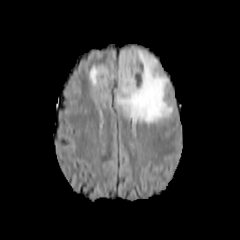
FLAIR MR.
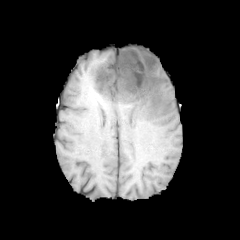
T1-weighted magnetic resonance.
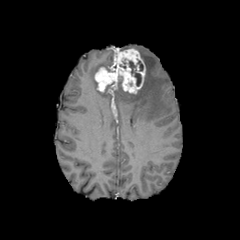
Post-contrast T1-weighted MR.
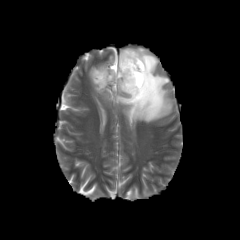
T2-weighted MRI.
240x240; Head
Enhancing tumor at rect(94, 48, 145, 93).
Edema at rect(89, 63, 107, 88); rect(116, 49, 173, 122).
Non-enhancing tumor core at rect(129, 61, 141, 86).